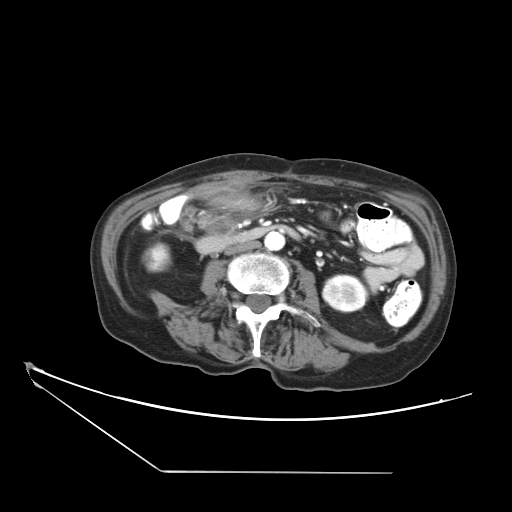
512x512, Abdomen, CT image
• pancreas: left=200, top=215, right=233, bottom=238